Slice 551 of 605. CT slice.
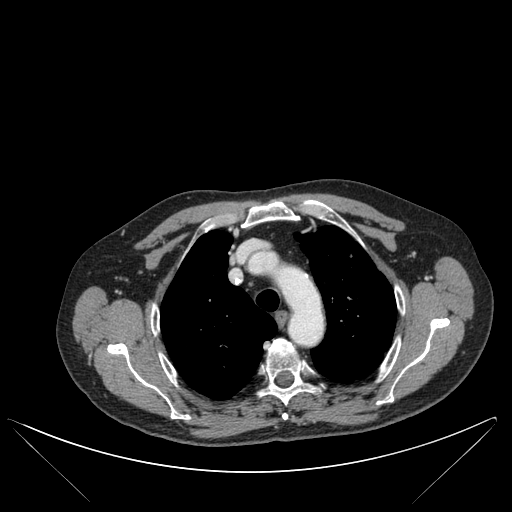

bone:
  - bbox(151, 304, 159, 334)
  - bbox(303, 200, 331, 220)
  - bbox(377, 318, 449, 404)
  - bbox(241, 201, 299, 227)
  - bbox(107, 343, 189, 419)
  - bbox(159, 353, 176, 384)
  - bbox(379, 337, 400, 377)
  - bbox(258, 339, 318, 404)
  - bbox(395, 286, 404, 312)
lung:
  - bbox(160, 230, 278, 399)
  - bbox(295, 226, 396, 383)